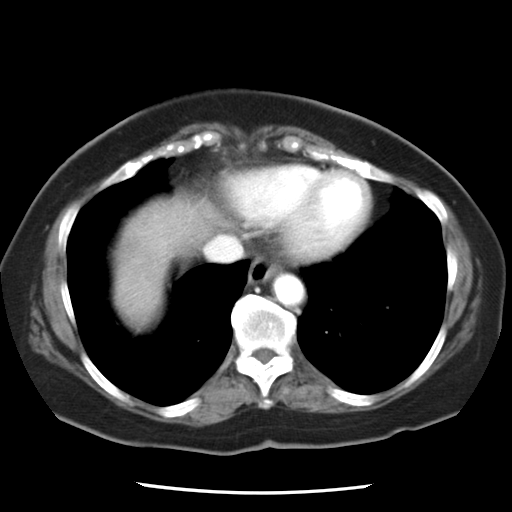 Computed tomography | Image size 512x512
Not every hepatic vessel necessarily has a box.
The hepatic vessel lies within 205,233,240,260.